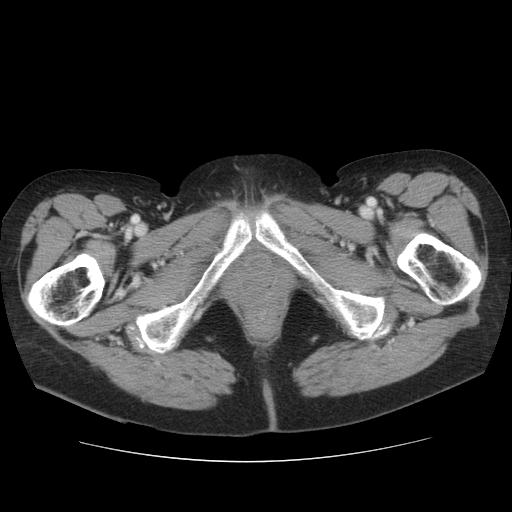
CT scan slice, Image size 512x512

3 bone regions are located at left=129, top=199, right=389, bottom=353; left=26, top=252, right=104, bottom=327; left=393, top=230, right=480, bottom=305.